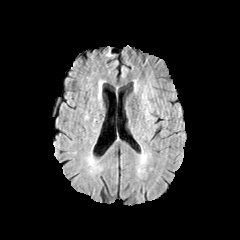
FLAIR magnetic resonance.
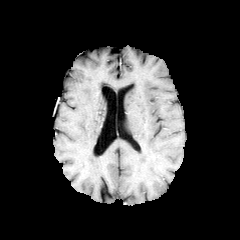
T1-weighted MRI.
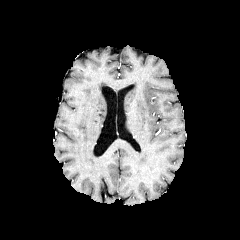
Post-contrast T1-weighted MRI of the same slice.
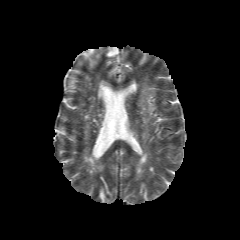
Same slice, T2-weighted MRI.
Image size 240x240.
Annotated regions:
* edema: left=142, top=86, right=153, bottom=119